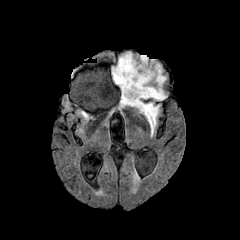
FLAIR MR image.
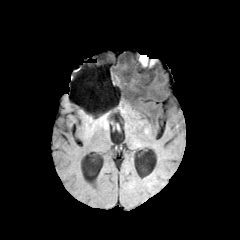
T1-weighted MRI of the same slice.
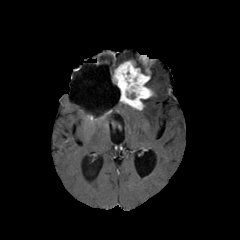
Same slice, post-contrast T1-weighted magnetic resonance.
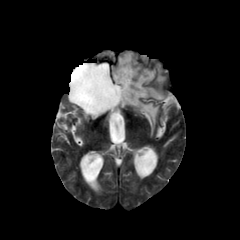
T2-weighted MR image of the same slice.
{"edema": ["136, 57, 147, 69", "139, 63, 166, 134", "111, 52, 135, 77"], "enhancing_tumor": ["113, 60, 152, 109"]}